FLAIR MRI.
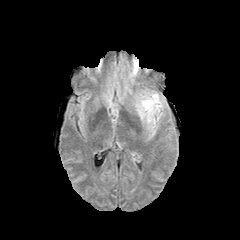
T1-weighted magnetic resonance.
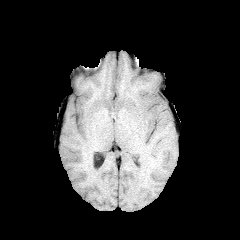
Post-contrast T1-weighted MR image.
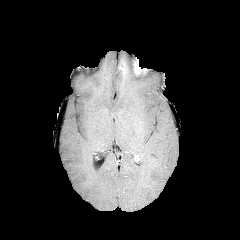
T2-weighted MR.
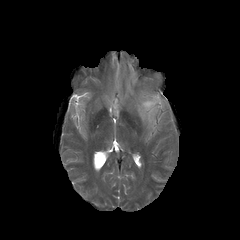
240x240 px
Edema at [x1=135, y1=90, x2=163, y2=131].